240x240.
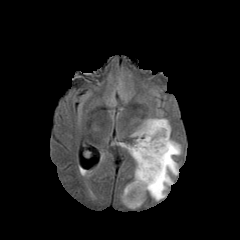
FLAIR MR.
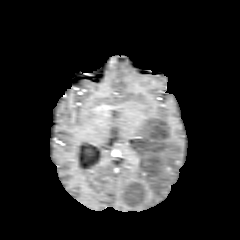
T1-weighted MR image of the same slice.
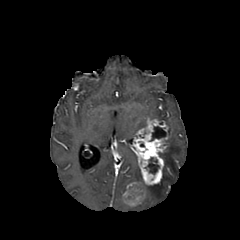
Post-contrast T1-weighted MR.
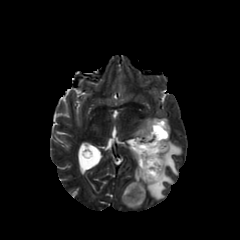
T2-weighted MR image.
Enhancing tumor: 121, 119, 169, 207.
Edema: 157, 118, 170, 134; 118, 142, 140, 180; 146, 138, 181, 200.
Non-enhancing tumor core: 148, 163, 158, 173; 151, 126, 166, 140.